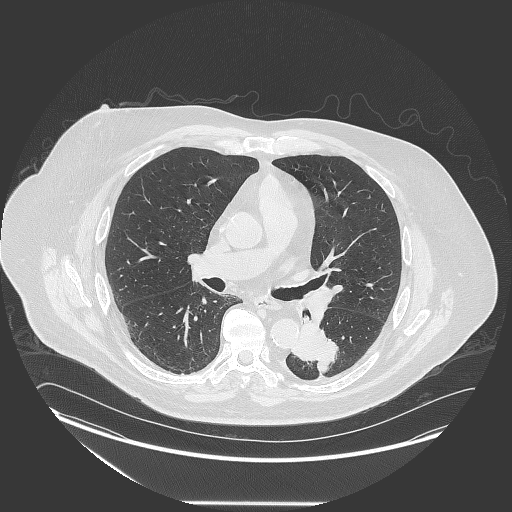

Lung | CT slice
lung_tumor:
  - [290,314,344,375]